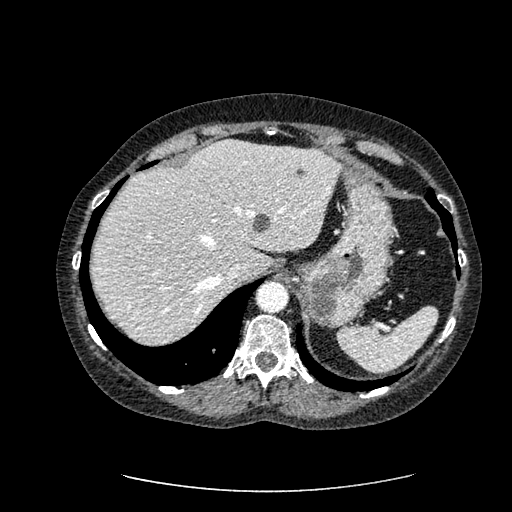 512x512 px | CT slice
{
  "focal_liver_lesion": [
    "[252, 213, 269, 233]",
    "[296, 168, 304, 177]"
  ],
  "liver": [
    "[90, 139, 339, 343]"
  ]
}